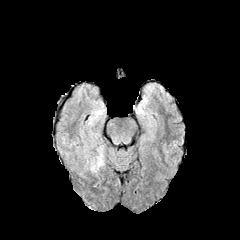
FLAIR MR image.
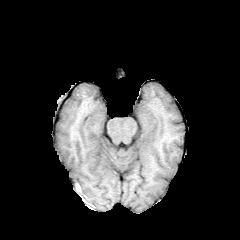
T1-weighted MR image.
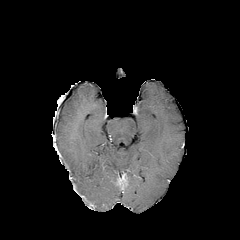
Post-contrast T1-weighted MR of the same slice.
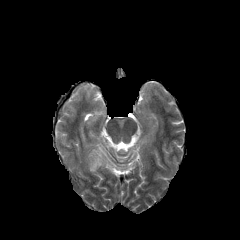
Same slice, T2-weighted MR.
240x240
Edema: [x1=84, y1=142, x2=105, y2=173].